Slice 208 of 247. CT slice. Field of view 500x500 mm.

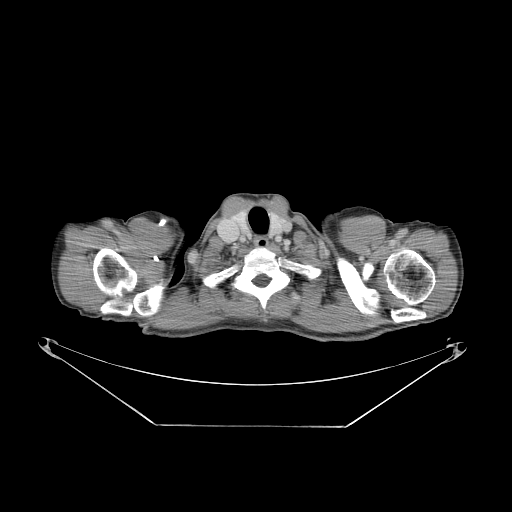

bone:
  - [x1=338, y1=258, x2=378, y2=313]
  - [x1=234, y1=248, x2=289, y2=308]
  - [x1=391, y1=308, x2=425, y2=322]
  - [x1=93, y1=248, x2=163, y2=315]
  - [x1=290, y1=263, x2=320, y2=277]
  - [x1=384, y1=249, x2=435, y2=304]
  - [x1=203, y1=268, x2=233, y2=285]